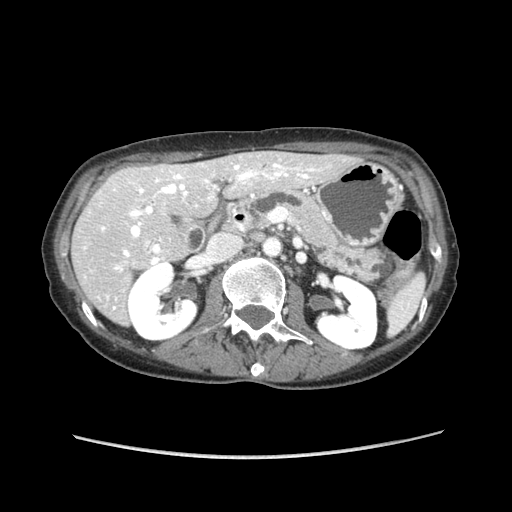
Abdomen. Image size 512x512. CT image. Pancreas = [228,189,381,281].